Slice 71 of 155
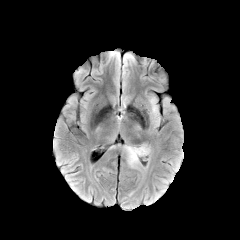
FLAIR MRI.
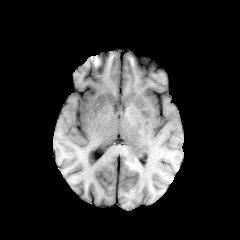
T1-weighted MRI of the same slice.
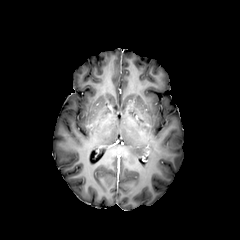
Same slice, post-contrast T1-weighted MRI.
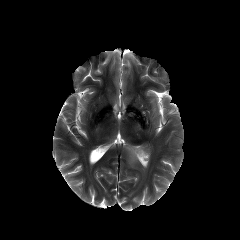
Same slice, T2-weighted magnetic resonance.
Non-enhancing tumor core = bbox=[138, 147, 149, 160]; bbox=[121, 144, 129, 156].
Edema = bbox=[149, 97, 160, 125]; bbox=[127, 145, 146, 167].